Computed tomography, Slice 54/139

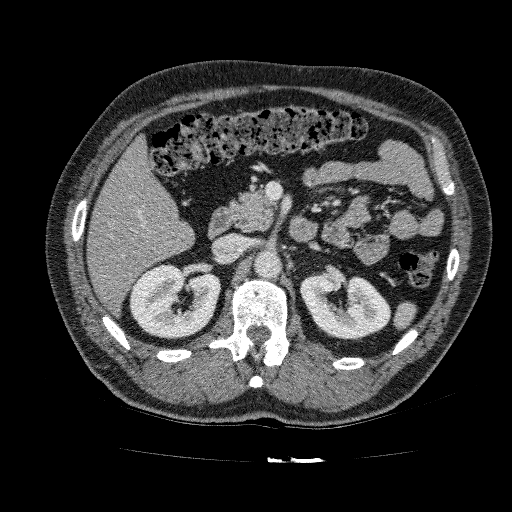 Liver: x1=87 y1=135 x2=195 y2=317.
Kidney: x1=130 y1=265 x2=219 y2=337, x1=301 y1=276 x2=389 y2=338.